FLAIR magnetic resonance.
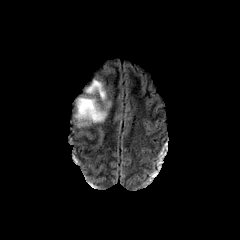
T1-weighted MRI.
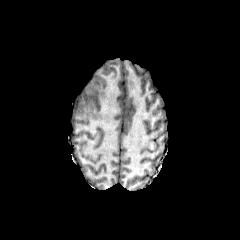
Post-contrast T1-weighted MR image.
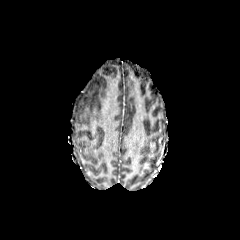
T2-weighted MR.
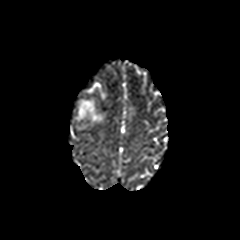
Brain
Edema: bounding box bbox(75, 96, 106, 123); bbox(86, 80, 106, 100).